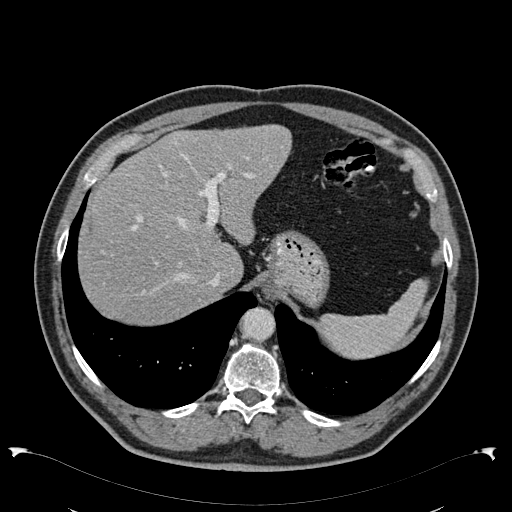 CT image
The liver is located at (x1=79, y1=125, x2=291, y2=324).